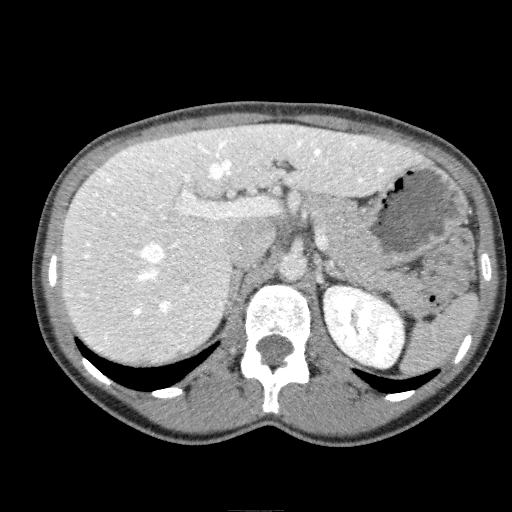
CT image; 512x512; Abdomen

kidney:
  - (324,286,403,367)
liver:
  - (61,123,433,362)